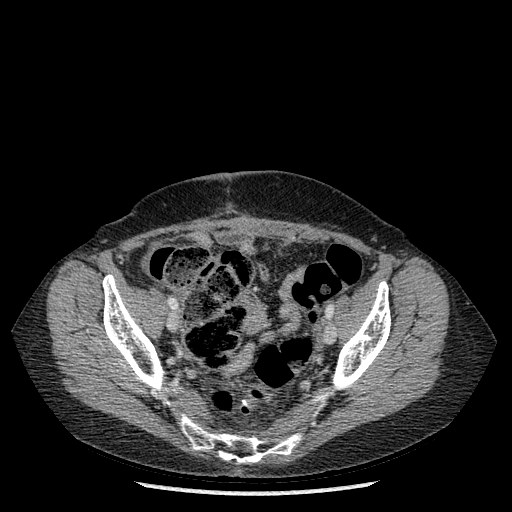

CT image
bone: (179, 413, 301, 463), (331, 281, 390, 393), (102, 274, 177, 405)